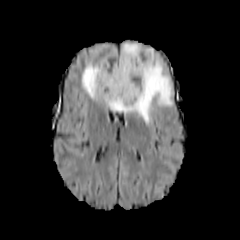
FLAIR MRI.
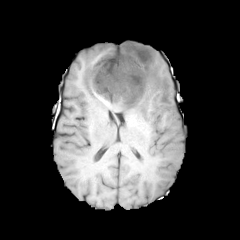
Same slice, T1-weighted magnetic resonance.
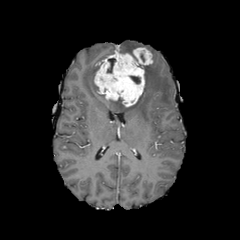
Post-contrast T1-weighted magnetic resonance.
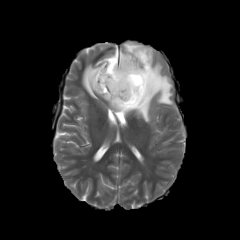
T2-weighted magnetic resonance.
Head; Image size 240x240
edema:
  - bbox=[81, 60, 173, 124]
  - bbox=[120, 42, 154, 61]
non-enhancing_tumor_core:
  - bbox=[128, 76, 141, 83]
  - bbox=[106, 58, 115, 73]
  - bbox=[112, 97, 124, 108]
enhancing_tumor:
  - bbox=[94, 47, 152, 106]